Abdomen. Computed tomography.

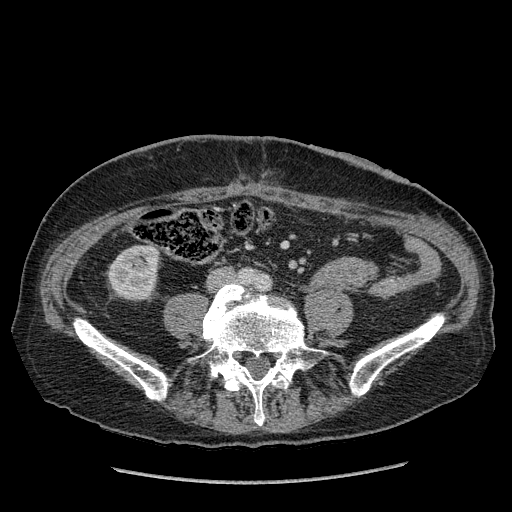

Kidney = (x1=109, y1=246, x2=158, y2=298).